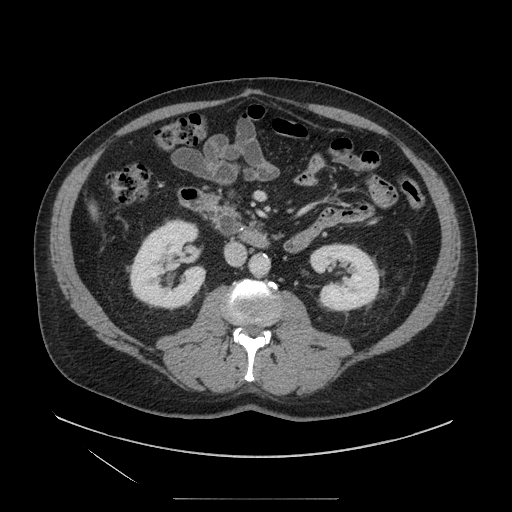 Computed tomography. Segmented structures:
• pancreatic tumor: <bbox>219, 214, 236, 235</bbox>
• pancreas: <bbox>204, 198, 242, 238</bbox>